FLAIR MR image.
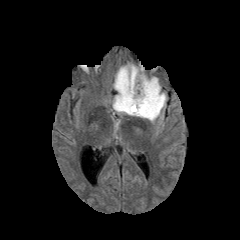
T1-weighted magnetic resonance.
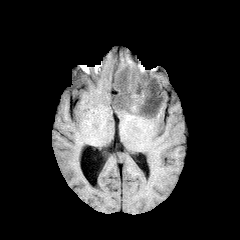
Post-contrast T1-weighted magnetic resonance.
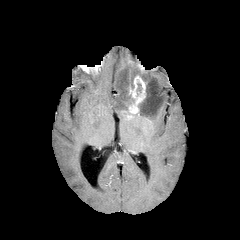
T2-weighted magnetic resonance.
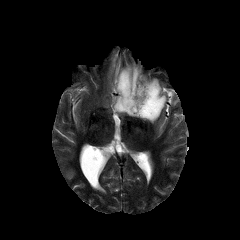
Brain
Non-enhancing tumor core — region(138, 80, 157, 116); region(118, 78, 134, 111).
Enhancing tumor — region(126, 75, 145, 115).
Edema — region(111, 61, 167, 127).